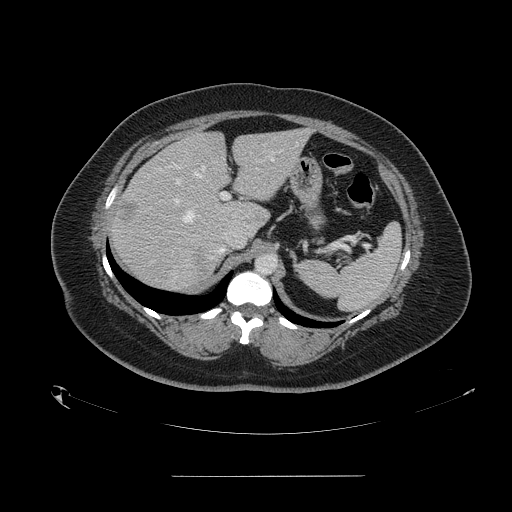
Computed tomography
Spleen = [x1=298, y1=223, x2=402, y2=311].